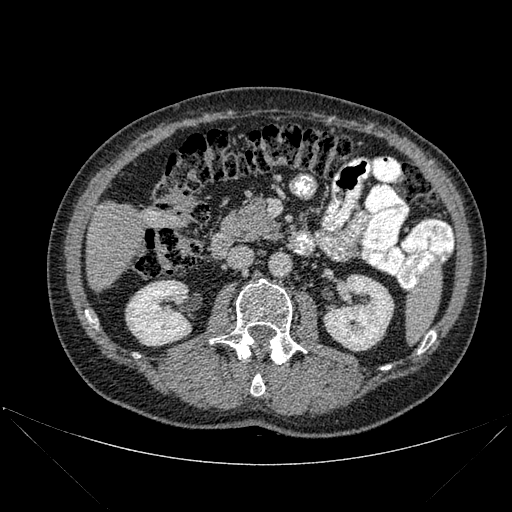
Liver; CT slice

4 bone regions are located at (x1=418, y1=332, x2=435, y2=353), (x1=251, y1=374, x2=264, y2=395), (x1=85, y1=310, x2=95, y2=326), (x1=210, y1=279, x2=305, y2=364). The liver is at (x1=86, y1=202, x2=145, y2=290). 2 kidney regions appear at (x1=126, y1=280, x2=190, y2=345), (x1=324, y1=275, x2=393, y2=350).